CT.

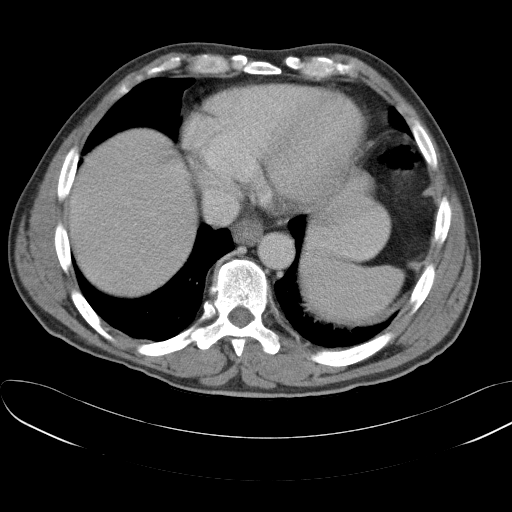
The spleen appears at x1=301 y1=255 x2=402 y2=324.